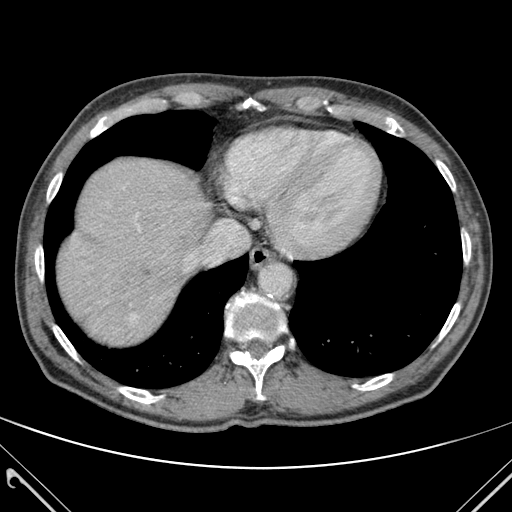
CT scan slice. 512x512. Liver.
The liver is located at (left=58, top=158, right=210, bottom=346). 13 bone regions are bounded by (left=91, top=117, right=112, bottom=136), (left=47, top=173, right=61, bottom=201), (left=462, top=233, right=470, bottom=261), (left=230, top=346, right=283, bottom=399), (left=225, top=292, right=285, bottom=340), (left=53, top=325, right=77, bottom=359), (left=242, top=98, right=264, bottom=110), (left=380, top=117, right=401, bottom=134), (left=353, top=374, right=391, bottom=390), (left=437, top=161, right=455, bottom=190), (left=119, top=387, right=160, bottom=403), (left=439, top=304, right=459, bottom=340), (left=35, top=246, right=43, bottom=280). 2 lung regions are located at (left=289, top=122, right=462, bottom=376), (left=43, top=110, right=248, bottom=388).